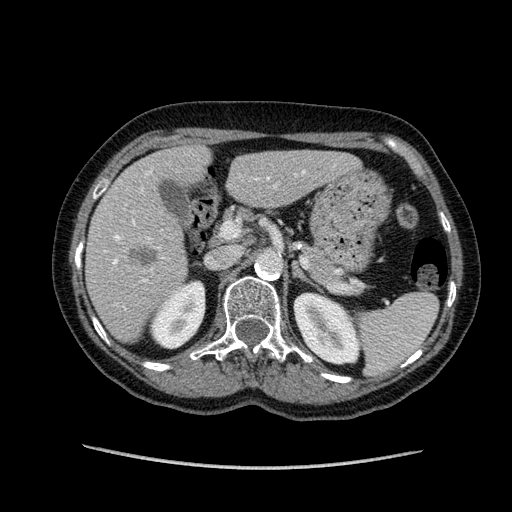

Liver. 512x512. CT image.
Annotated regions:
- focal liver lesion: [128,248,159,264]
- kidney: [152,282,204,347], [294,294,358,363]
- liver: [228,151,352,204], [86,149,206,335]